Field of view 460 mm wide, 2.50 mm slice spacing; 512x512; CT; Abdomen

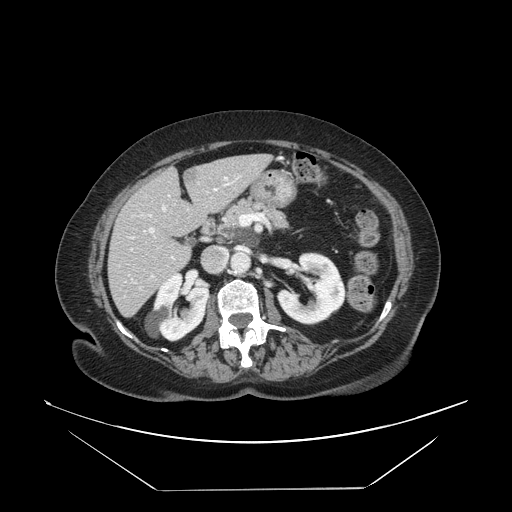 * pancreatic tumor: bbox(221, 226, 258, 247)
* pancreas: bbox(211, 196, 290, 249)